CT scan slice; Slice 198 of 605; Image size 512x512

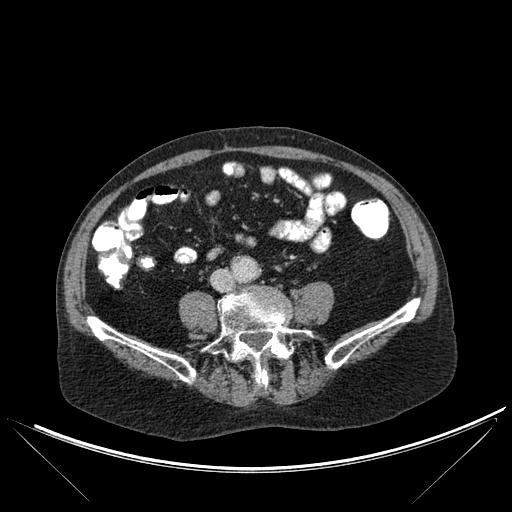
Bone: box=[212, 292, 305, 389]; box=[325, 298, 419, 368]; box=[87, 316, 195, 382].